FLAIR magnetic resonance.
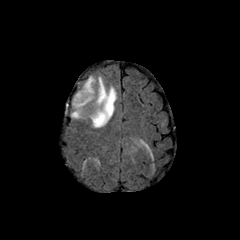
T1-weighted MRI.
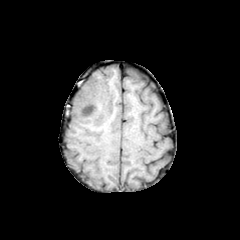
Post-contrast T1-weighted MRI.
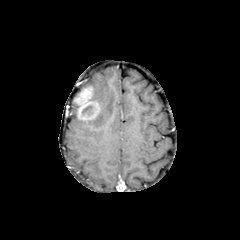
T2-weighted MR.
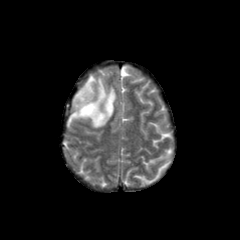
Brain
• edema: box=[82, 76, 116, 127]; box=[71, 103, 82, 119]
• enhancing tumor: box=[73, 86, 98, 118]
• non-enhancing tumor core: box=[82, 105, 93, 113]